Image size 512x512; CT scan slice 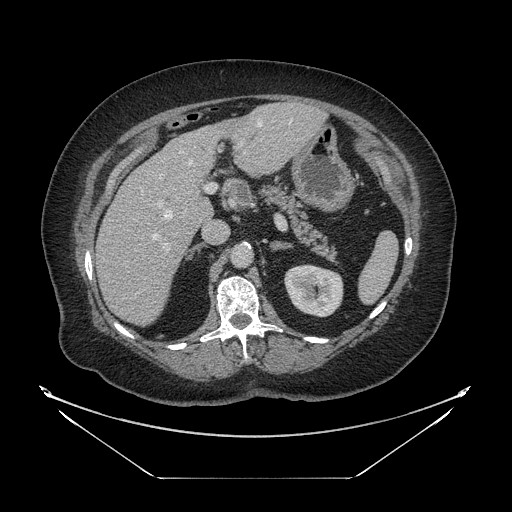
The pancreas lies within (258, 185, 336, 262).